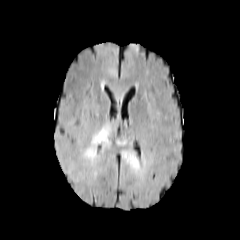
FLAIR MR image.
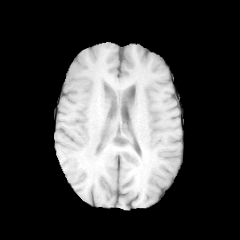
Same slice, T1-weighted magnetic resonance.
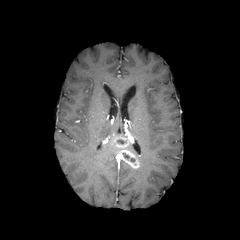
Post-contrast T1-weighted MR.
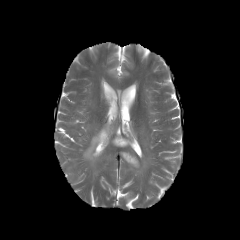
T2-weighted MR.
Head
The enhancing tumor lies within rect(113, 136, 140, 168). The edema appears at rect(83, 123, 110, 161). The non-enhancing tumor core is at rect(122, 152, 135, 162).